CT image 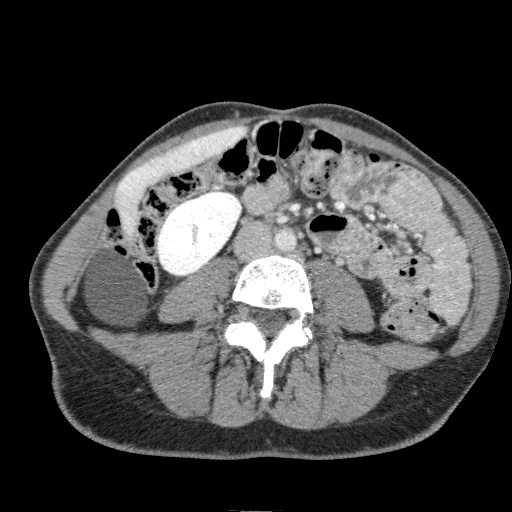

liver: [115, 126, 247, 237] | kidney: [158, 192, 240, 274]